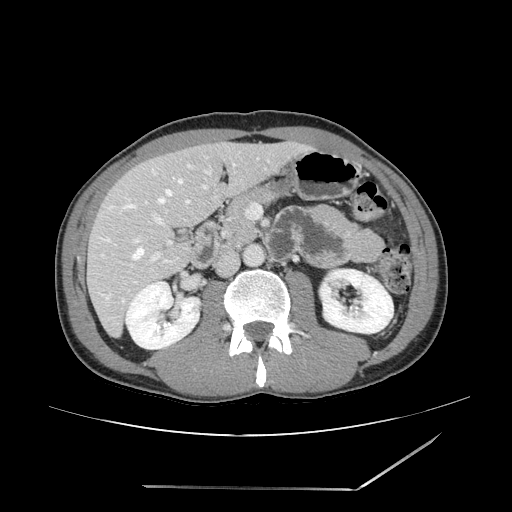
CT | 512x512 px
Pancreas = [x1=224, y1=187, x2=278, y2=247].